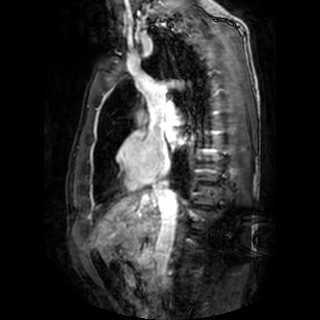 Heart | 320x320 px | MRI slice
left atrium: box=[167, 131, 185, 145]